Slice 64/104 | Image width 470 mm | Computed tomography
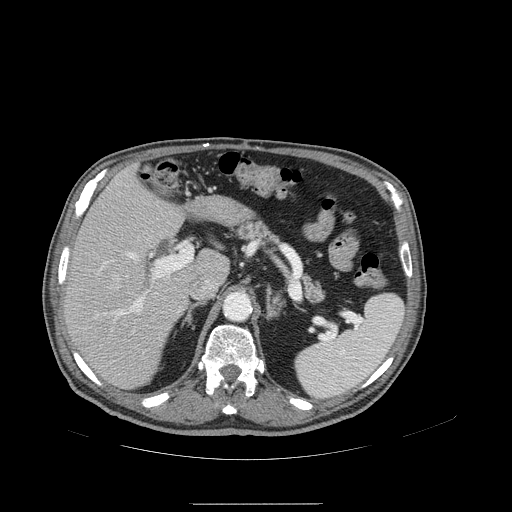
Pancreas: bounding box bbox(299, 271, 329, 305); bbox(232, 218, 284, 249).